MRI slice. Cardiac. 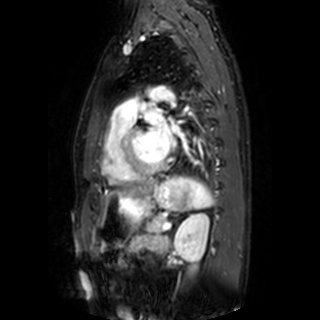
3 left atrium regions appear at {"x1": 144, "y1": 108, "x2": 170, "y2": 158}, {"x1": 179, "y1": 106, "x2": 188, "y2": 116}, {"x1": 172, "y1": 124, "x2": 181, "y2": 134}.